Slice index 62, CT scan slice
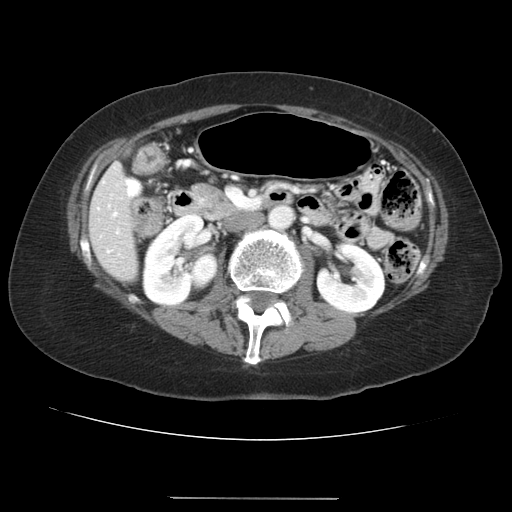 - colon tumor: (131,143,164,174), (132,198,163,237)